512x512, Field of view 460 mm wide, 2.50 mm slice spacing, Slice index 28, CT scan slice 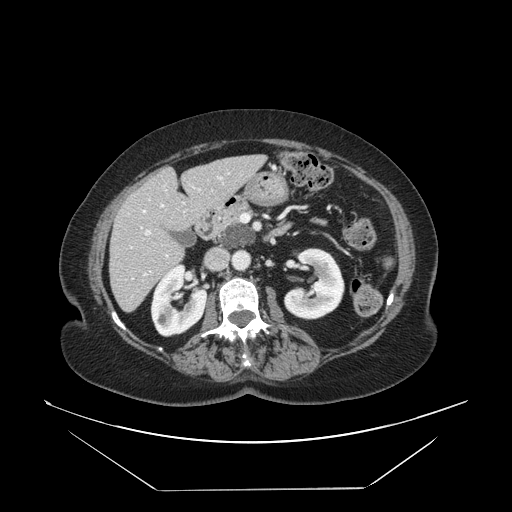

Findings:
- pancreas: 209 195 258 249
- pancreatic tumor: 219 224 255 248